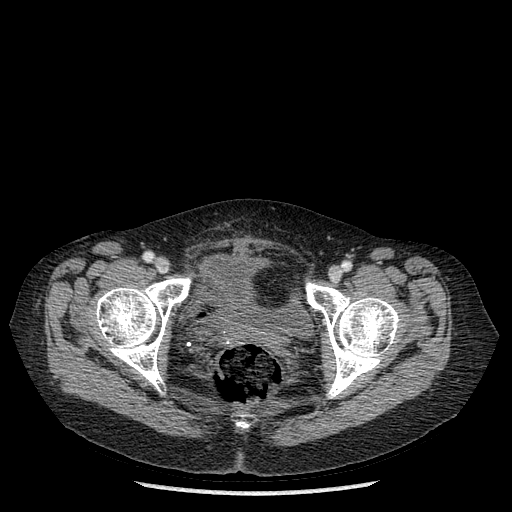 Image size 512x512 | Computed tomography
3 bone regions appear at {"x1": 305, "y1": 282, "x2": 401, "y2": 398}, {"x1": 93, "y1": 277, "x2": 190, "y2": 391}, {"x1": 236, "y1": 421, "x2": 248, "y2": 427}. The urinary bladder is located at {"x1": 191, "y1": 253, "x2": 301, "y2": 344}.